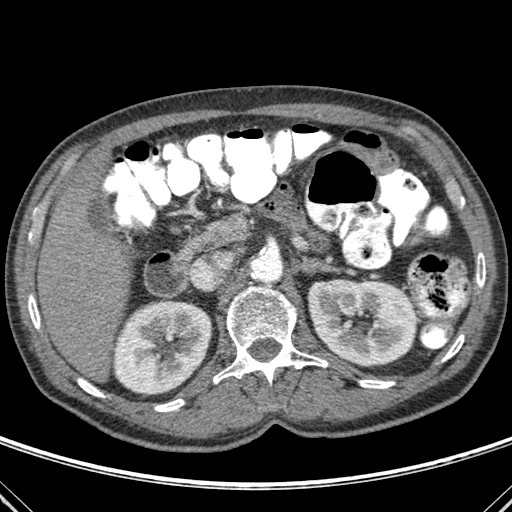
Abdomen, CT slice

{
  "kidney": [
    "(309,280,416,364)",
    "(115,302,210,393)"
  ],
  "bone": [
    "(154,399,184,411)",
    "(476,252,485,287)",
    "(213,286,327,384)",
    "(28,295,40,329)",
    "(442,334,464,361)",
    "(77,378,104,397)",
    "(359,380,394,388)"
  ],
  "liver": [
    "(38,154,131,381)"
  ]
}